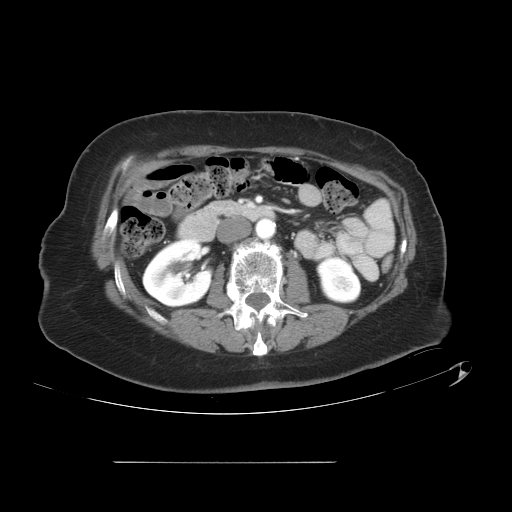
512x512, CT scan slice
{
  "pancreas": [
    "rect(204, 200, 236, 224)"
  ]
}